FLAIR magnetic resonance.
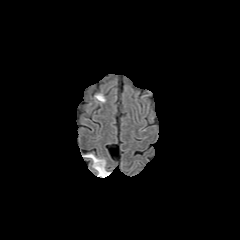
T1-weighted MR.
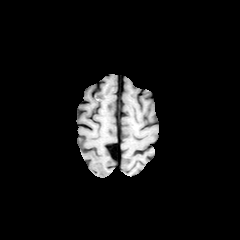
Post-contrast T1-weighted magnetic resonance.
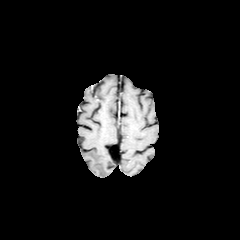
T2-weighted MR.
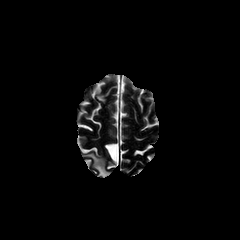
240x240 px
The edema is located at left=86, top=152, right=109, bottom=177.